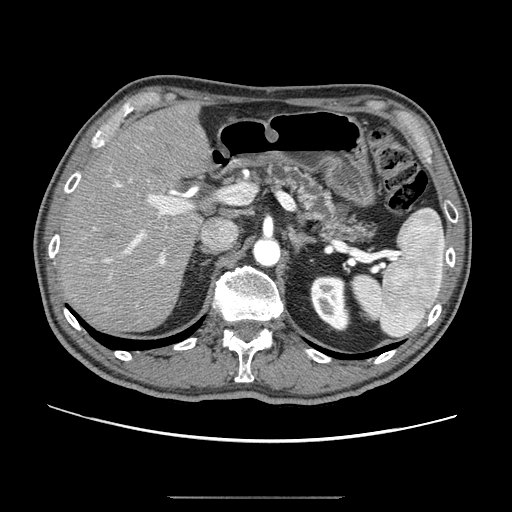

Abdomen | Computed tomography
The pancreas appears at (264,165,374,241).